CT image.

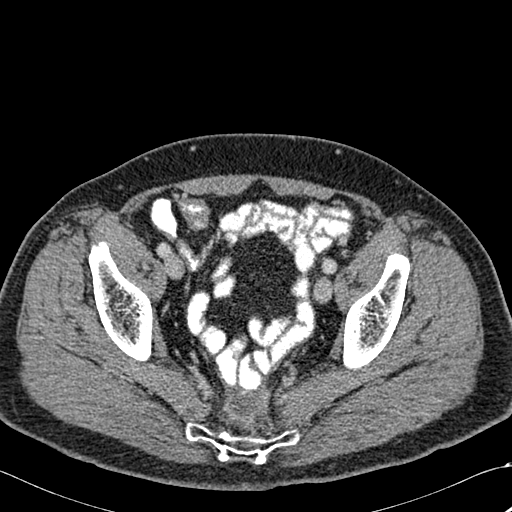
- bone: box=[343, 254, 409, 368]; box=[186, 423, 298, 463]; box=[89, 242, 152, 360]